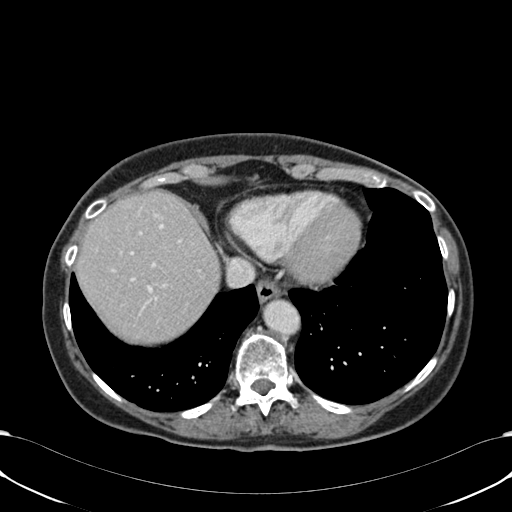

Liver, CT scan slice
<segmentation>
  <liver>(78,191,220,343)</liver>
</segmentation>